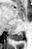

Magnetic resonance
Segmented structures:
* posterior hippocampus: (9,32,23,40)